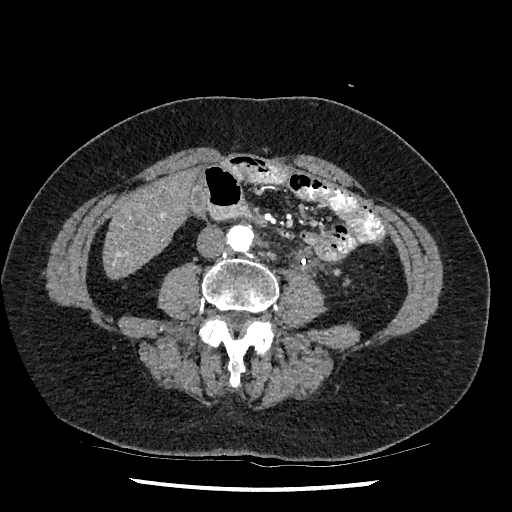
Computed tomography; Liver
The liver is bounded by box=[102, 169, 197, 278].